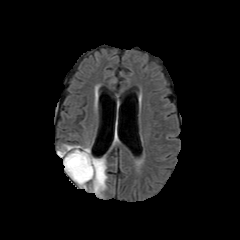
FLAIR MR image.
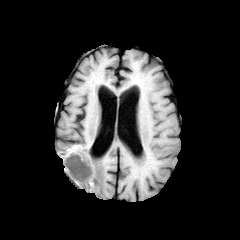
Same slice, T1-weighted MR image.
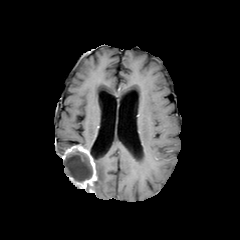
Post-contrast T1-weighted MR of the same slice.
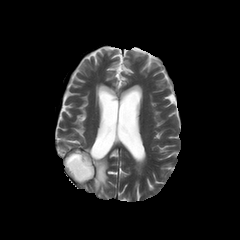
Same slice, T2-weighted MRI.
Head.
Enhancing tumor — [63,145,96,187].
Non-enhancing tumor core — [64,150,92,186].
Edema — [88,157,107,194], [58,145,71,156].